Field of view 240x240 mm | Head | Slice index 119
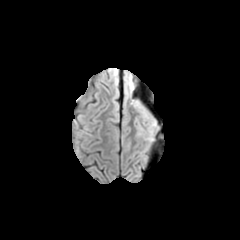
FLAIR MR.
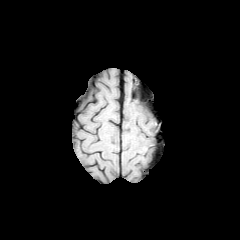
T1-weighted MR image of the same slice.
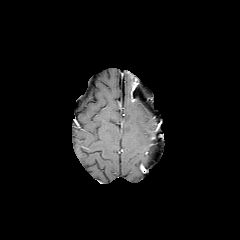
Post-contrast T1-weighted MR.
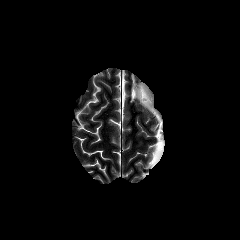
T2-weighted MR.
3 edema regions are bounded by (142,108,152,123), (140,126,153,140), (124,82,132,100).